512x512; CT; Slice 40 of 95 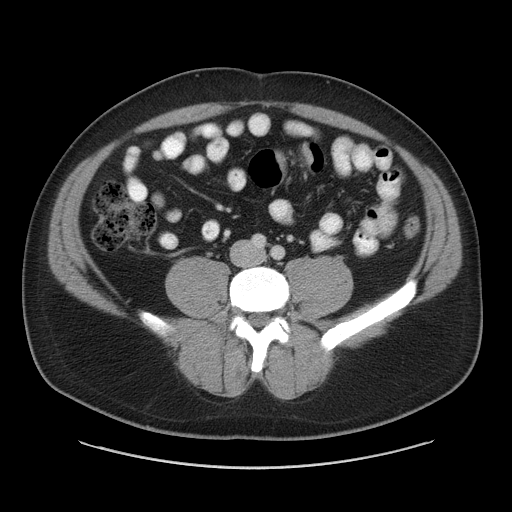

<segmentation>
  <colon_tumor>x1=275 y1=151 x2=285 y2=170, x1=302 y1=142 x2=313 y2=165</colon_tumor>
</segmentation>